FLAIR MR.
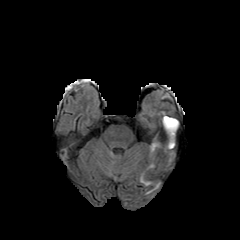
T1-weighted MRI.
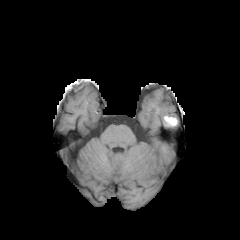
Post-contrast T1-weighted MR.
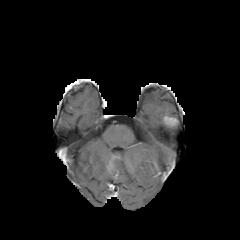
T2-weighted magnetic resonance.
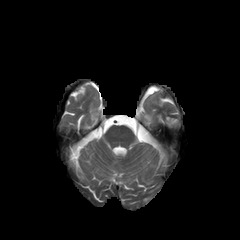
Head.
The non-enhancing tumor core is bounded by [164,116,176,128].